Slice 48 of 155. Image width 240 mm.
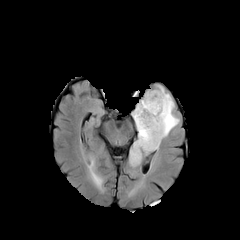
FLAIR magnetic resonance.
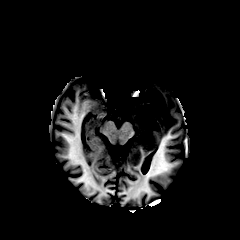
T1-weighted MRI of the same slice.
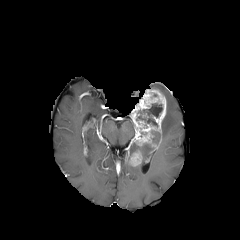
Post-contrast T1-weighted magnetic resonance of the same slice.
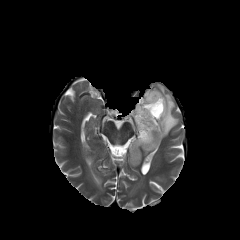
T2-weighted MRI.
The enhancing tumor is bounded by rect(131, 89, 166, 145). 2 edema regions are located at rect(153, 84, 179, 145); rect(130, 142, 154, 154). 2 non-enhancing tumor core regions appear at rect(147, 104, 162, 117); rect(136, 116, 157, 127).